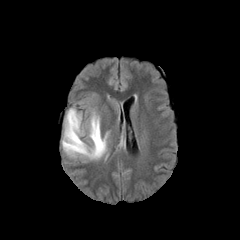
FLAIR MR image.
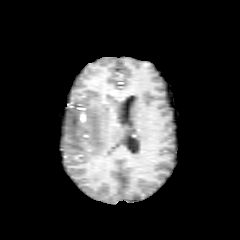
T1-weighted MRI of the same slice.
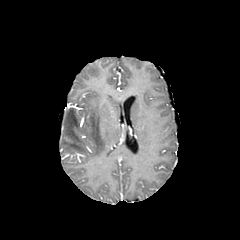
Post-contrast T1-weighted magnetic resonance.
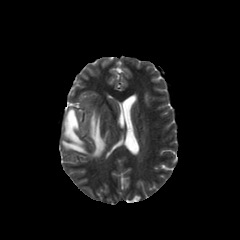
Same slice, T2-weighted MR image.
{
  "edema": [
    "[62,108,107,158]"
  ]
}